CT; Thorax; Slice index 197; Image size 512x512
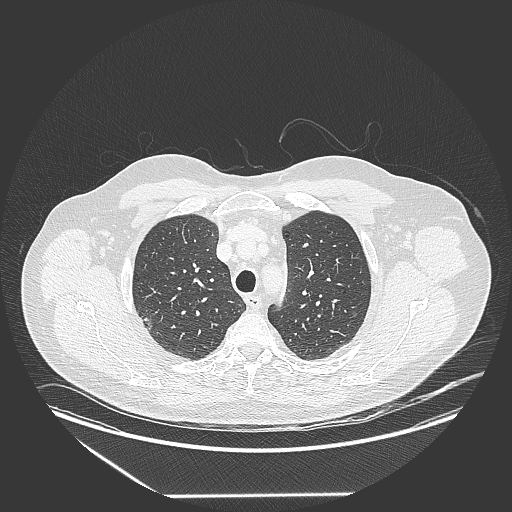

<segmentation>
  <lung_tumor>box(136, 310, 154, 333)</lung_tumor>
</segmentation>